Field of view 240 mm wide, 1.00 mm slice spacing. Brain.
FLAIR MR.
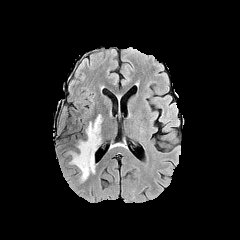
T1-weighted MR image.
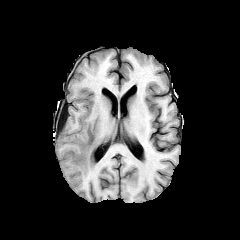
Post-contrast T1-weighted MRI.
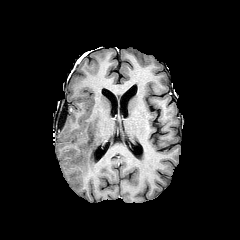
T2-weighted MRI.
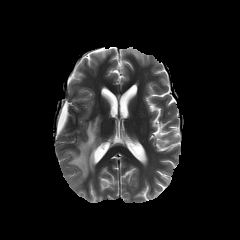
Edema: bounding box 70 114 101 181.